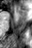
Hippocampus; Magnetic resonance

Anterior hippocampus: {"x1": 16, "y1": 6, "x2": 19, "y2": 11}.